CT scan slice

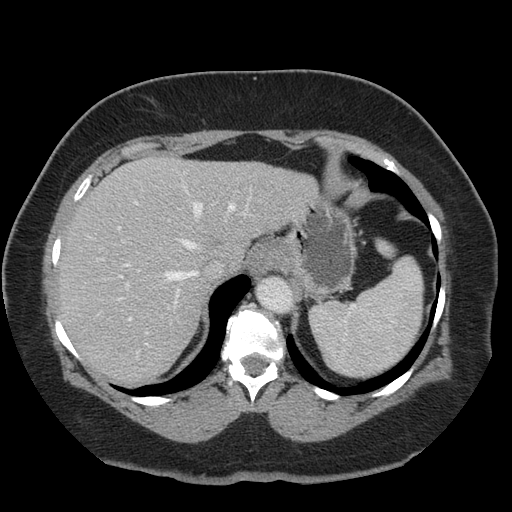

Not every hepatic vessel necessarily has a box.
Largest 15 of 17 hepatic vessel regions — box(125, 264, 129, 266); box(102, 259, 104, 260); box(192, 202, 201, 216); box(174, 290, 179, 307); box(183, 185, 187, 193); box(118, 228, 120, 229); box(183, 241, 196, 248); box(115, 298, 121, 300); box(129, 318, 131, 320); box(225, 219, 226, 221); box(242, 212, 245, 215); box(165, 272, 196, 280); box(229, 205, 234, 211); box(119, 276, 121, 277); box(126, 284, 129, 288).